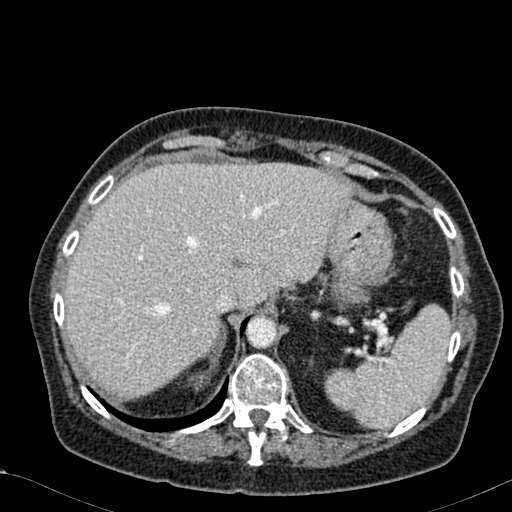
CT

The liver is at region(66, 163, 352, 397).